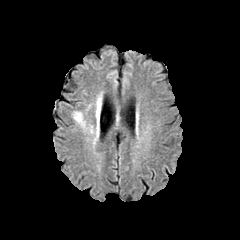
FLAIR MRI.
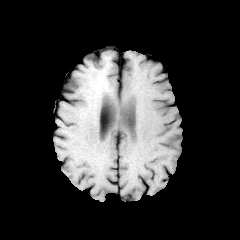
T1-weighted magnetic resonance.
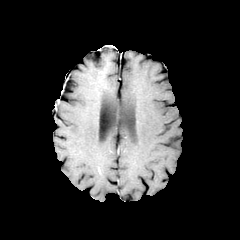
Same slice, post-contrast T1-weighted MR image.
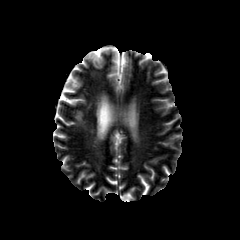
T2-weighted MR.
Brain; 240x240
The edema appears at bbox(74, 96, 100, 135).